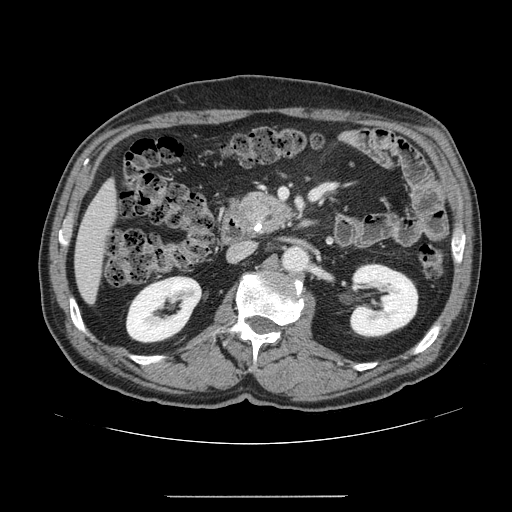 CT

Pancreas: 240,190,299,236.